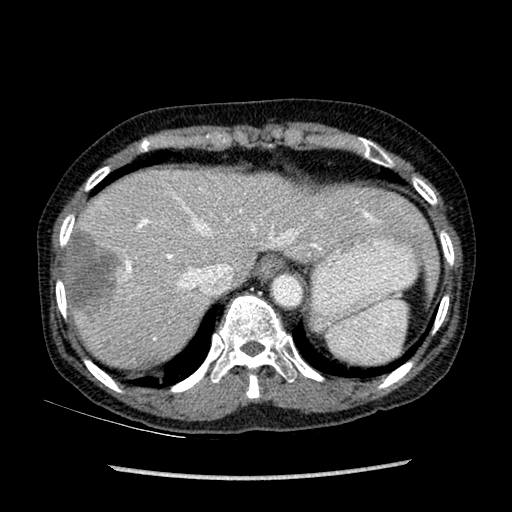 Computed tomography.
The liver lesion lies within <bbox>63, 228, 122, 317</bbox>. The liver appears at <bbox>68, 165, 438, 368</bbox>.